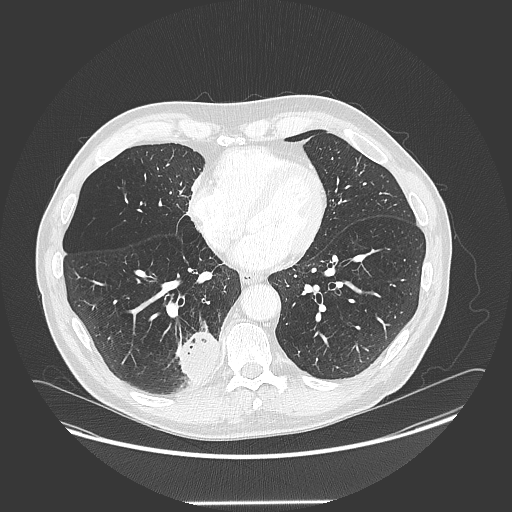 Thorax | Computed tomography
lung_tumor:
  - bbox(176, 326, 219, 390)